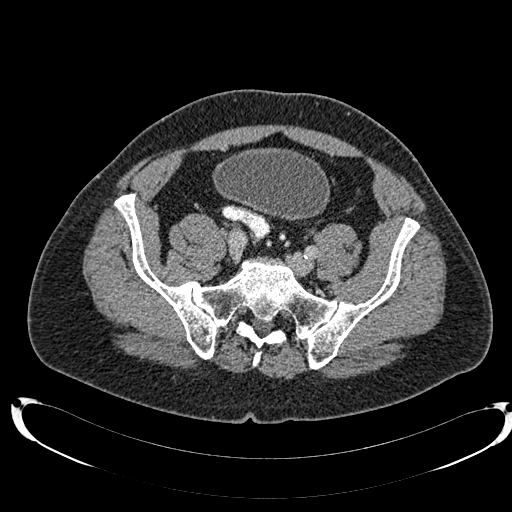

Image size 512x512, CT image, Pelvis

Urinary bladder = (215,148,329,218).